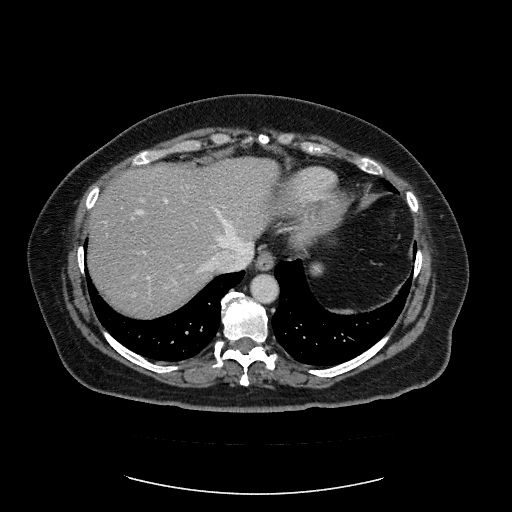 CT scan slice. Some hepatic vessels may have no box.
14 hepatic vessel regions are bounded by l=133, t=216, r=134, b=218; l=148, t=276, r=149, b=278; l=201, t=266, r=209, b=269; l=213, t=258, r=215, b=259; l=211, t=206, r=213, b=208; l=141, t=199, r=144, b=201; l=216, t=211, r=253, b=252; l=104, t=222, r=107, b=222; l=178, t=265, r=181, b=266; l=144, t=251, r=146, b=253; l=136, t=210, r=143, b=213; l=186, t=185, r=187, b=187; l=165, t=199, r=167, b=202; l=173, t=279, r=175, b=283.